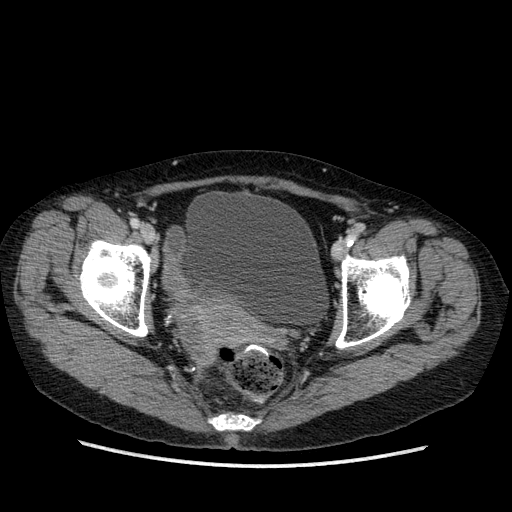

CT slice, Lower abdomen
Urinary bladder: bounding box (x1=179, y1=190, x2=329, y2=325).